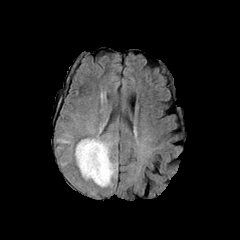
FLAIR MR image.
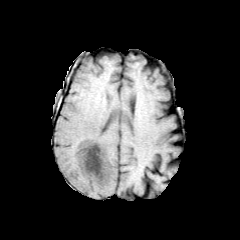
T1-weighted MR image.
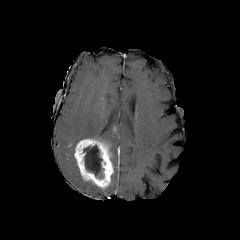
Post-contrast T1-weighted MR image.
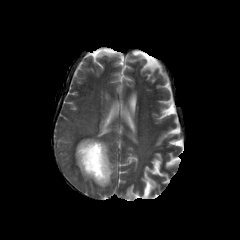
T2-weighted magnetic resonance of the same slice.
Head
The enhancing tumor is located at [x1=74, y1=139, x2=113, y2=187]. The non-enhancing tumor core lies within [x1=83, y1=145, x2=104, y2=178]. The edema is bounded by [x1=56, y1=106, x2=119, y2=195].